Image width 387 mm | Slice 392/811 | CT scan slice
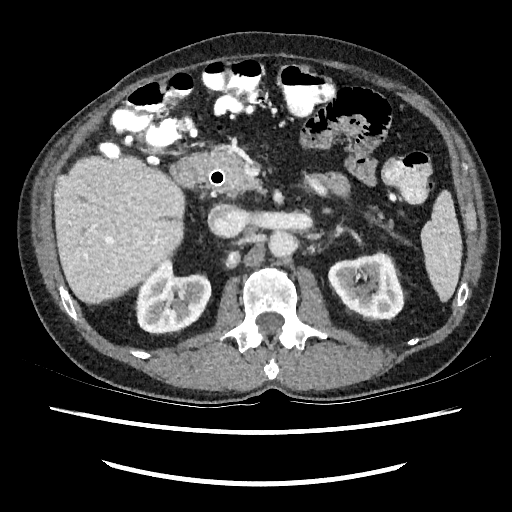

{
  "liver": [
    "(x1=55, y1=156, x2=183, y2=302)"
  ],
  "kidney": [
    "(x1=138, y1=260, x2=210, y2=332)",
    "(x1=329, y1=254, x2=403, y2=318)"
  ]
}